CT image, Pelvis

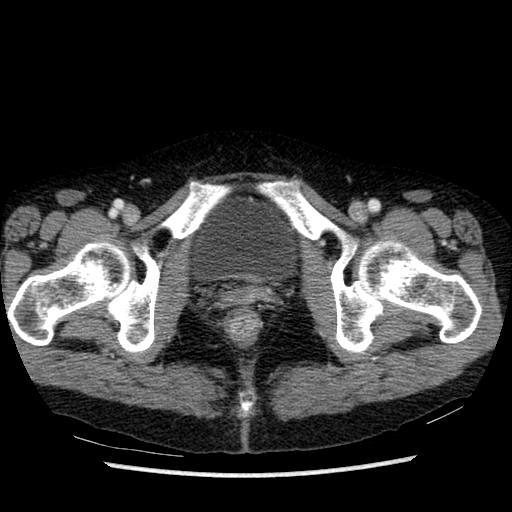
The urinary bladder is located at rect(187, 195, 303, 284).